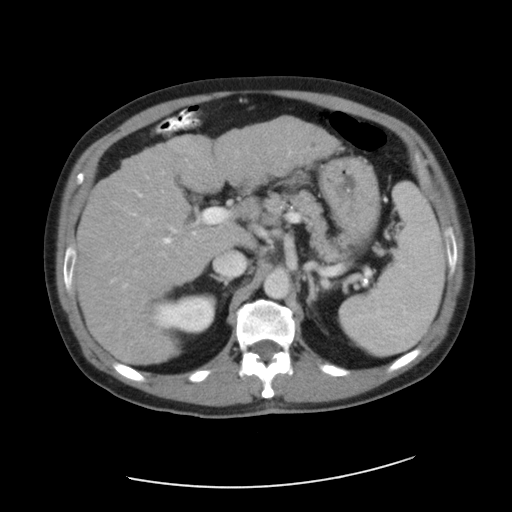

Image size 512x512, Liver, CT

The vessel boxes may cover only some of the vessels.
Hepatic vessel: (x1=289, y1=151, x2=290, y2=153), (x1=204, y1=209, x2=223, y2=222), (x1=162, y1=238, x2=169, y2=243), (x1=135, y1=191, x2=141, y2=196), (x1=163, y1=253, x2=164, y2=254), (x1=130, y1=213, x2=136, y2=215), (x1=146, y1=219, x2=149, y2=224).